Liver, Image width 351 mm, Slice 37 of 50, CT slice 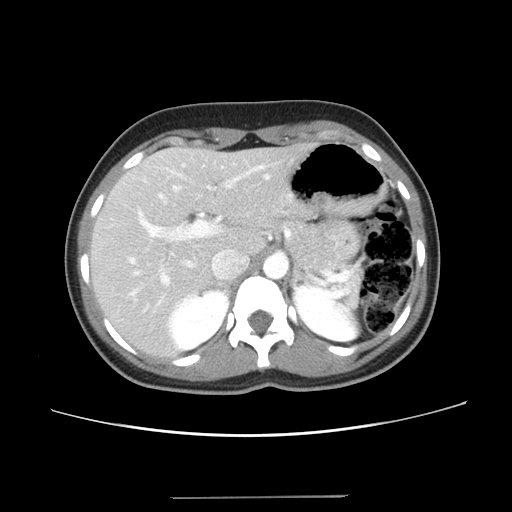

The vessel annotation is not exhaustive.
14 hepatic vessel regions are located at box=[159, 194, 166, 203]; box=[139, 211, 216, 239]; box=[171, 253, 174, 255]; box=[208, 186, 212, 189]; box=[173, 186, 180, 191]; box=[265, 175, 269, 179]; box=[217, 217, 221, 222]; box=[213, 255, 217, 268]; box=[184, 261, 193, 266]; box=[130, 258, 135, 263]; box=[162, 275, 169, 284]; box=[134, 272, 139, 275]; box=[269, 234, 271, 238]; box=[226, 166, 262, 187].